Slice index 11. CT scan slice. 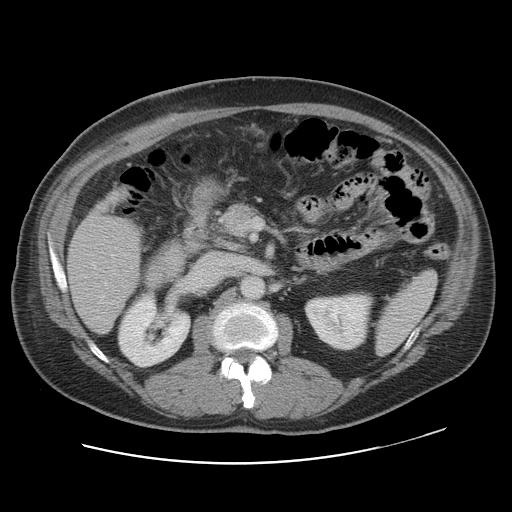 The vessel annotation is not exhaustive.
6 hepatic vessel regions are bounded by 93 310 97 311, 99 293 105 303, 114 265 115 267, 112 254 114 258, 112 269 114 274, 104 282 107 284.